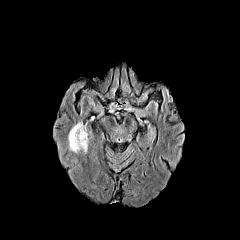
FLAIR MR.
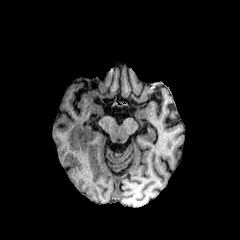
T1-weighted magnetic resonance.
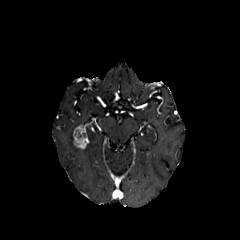
Post-contrast T1-weighted MRI.
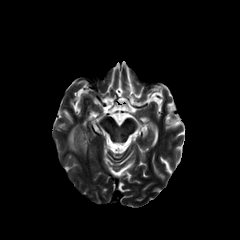
T2-weighted MR image of the same slice.
The edema lies within box(67, 128, 79, 154). The enhancing tumor appears at box(73, 124, 89, 149).